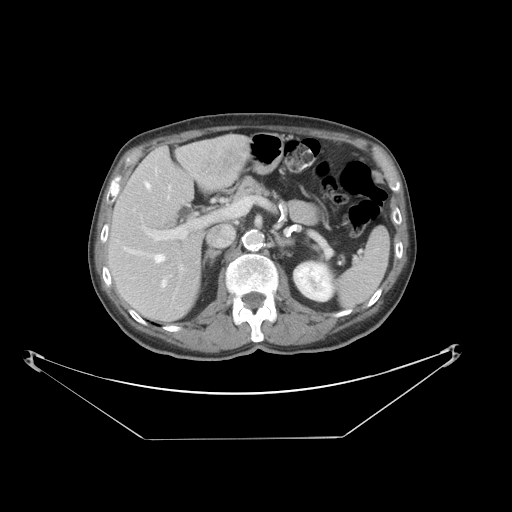

CT. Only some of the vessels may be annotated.
* liver tumor: 217 147 246 169
* hepatic vessel: 145 182 150 189, 127 249 140 253, 168 275 170 276, 161 278 166 286, 154 254 164 262, 168 185 170 190, 215 229 224 246, 142 219 201 240, 167 196 169 198, 203 208 241 223, 155 167 157 174, 180 266 183 269